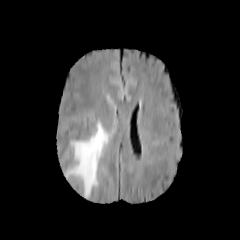
FLAIR magnetic resonance.
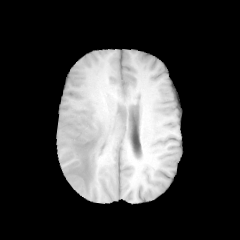
T1-weighted MR.
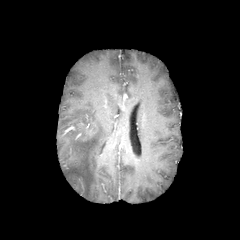
Post-contrast T1-weighted magnetic resonance.
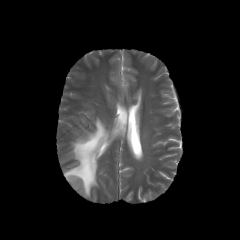
T2-weighted magnetic resonance.
Brain
Edema at (65, 118, 110, 197).